512x512, Slice 419/624, CT scan slice 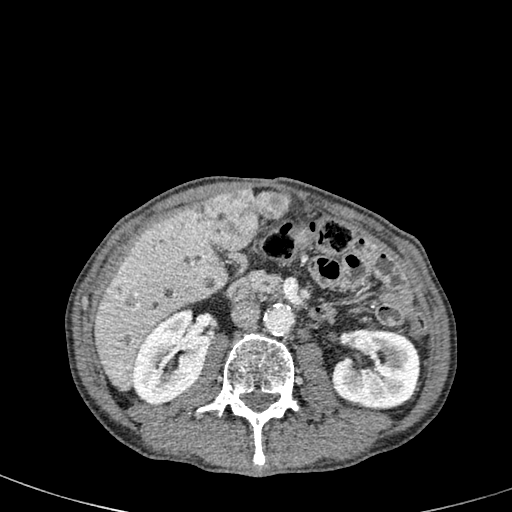 2 kidney regions are bounded by {"x1": 333, "y1": 330, "x2": 418, "y2": 407}, {"x1": 132, "y1": 311, "x2": 212, "y2": 404}. The liver is bounded by {"x1": 94, "y1": 206, "x2": 227, "y2": 390}. 2 focal liver lesion regions are located at {"x1": 192, "y1": 189, "x2": 288, "y2": 249}, {"x1": 112, "y1": 287, "x2": 121, "y2": 297}.